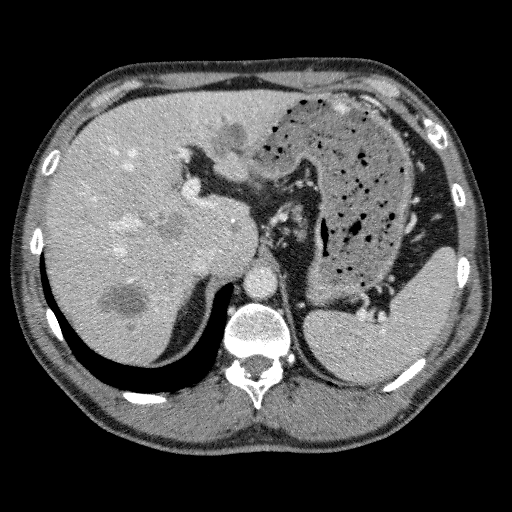
CT

2 liver regions are bounded by bbox=[44, 89, 297, 362]; bbox=[213, 157, 248, 182]. 6 liver lesion regions are bounded by bbox=[208, 121, 248, 164]; bbox=[229, 221, 243, 234]; bbox=[136, 208, 189, 242]; bbox=[162, 271, 173, 282]; bbox=[125, 323, 135, 331]; bbox=[97, 282, 150, 318].